Computed tomography

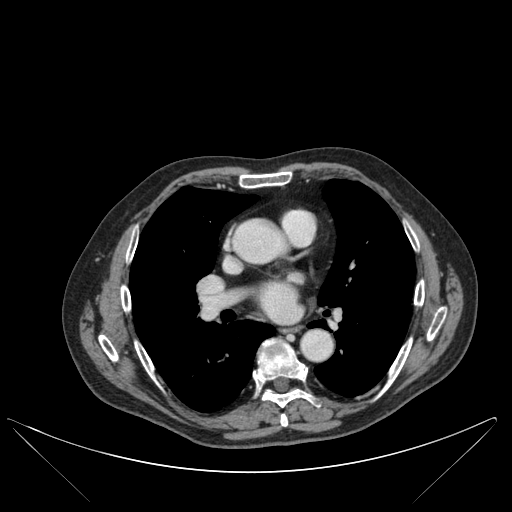
- bone: bbox(379, 338, 411, 395); bbox(239, 171, 291, 187); bbox(280, 414, 287, 426); bbox(414, 280, 424, 305); bbox(262, 389, 314, 407); bbox(427, 307, 446, 340); bbox(407, 227, 418, 249); bbox(253, 339, 307, 389); bbox(99, 335, 118, 361); bbox(135, 342, 155, 380); bbox(126, 234, 137, 261); bbox(121, 285, 130, 311)
- lung: bbox(308, 320, 327, 327); bbox(129, 186, 274, 412); bbox(314, 179, 415, 396)